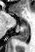

35x52 px. MRI. Medial temporal lobe.
The posterior hippocampus appears at rect(14, 23, 29, 41).